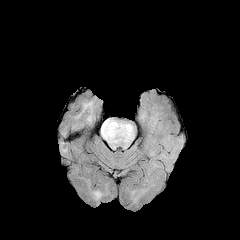
FLAIR MR image.
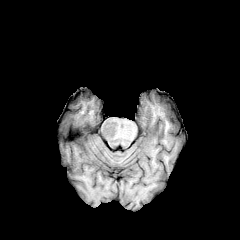
Same slice, T1-weighted MRI.
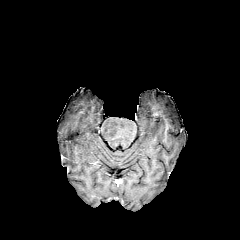
Post-contrast T1-weighted MRI.
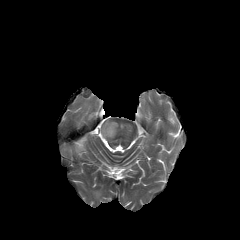
Same slice, T2-weighted MR image.
Brain
Edema — 92 191 99 197.